Slice 531/856 | CT scan slice | 512x512 px
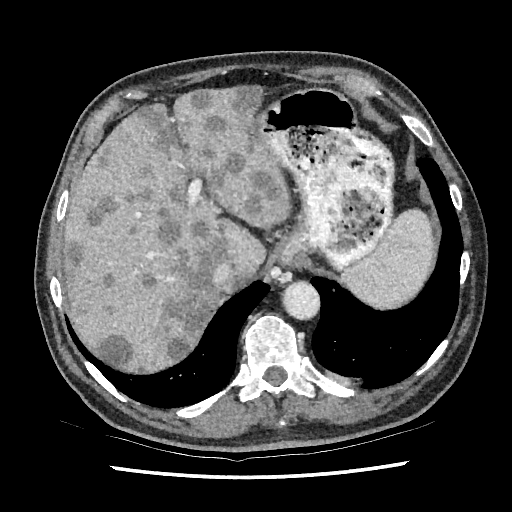

3 liver regions are bounded by <box>188,329,203,352</box>, <box>65,87,289,370</box>, <box>210,295,227,316</box>. 15 focal liver lesion regions are located at <box>207,153,244,188</box>, <box>87,197,119,225</box>, <box>202,115,225,133</box>, <box>157,208,229,359</box>, <box>94,335,133,366</box>, <box>233,87,262,148</box>, <box>167,185,189,212</box>, <box>140,273,154,287</box>, <box>65,239,84,273</box>, <box>189,91,211,110</box>, <box>104,306,112,313</box>, <box>104,275,112,286</box>, <box>137,104,178,151</box>, <box>245,169,281,216</box>, <box>100,151,108,164</box>.